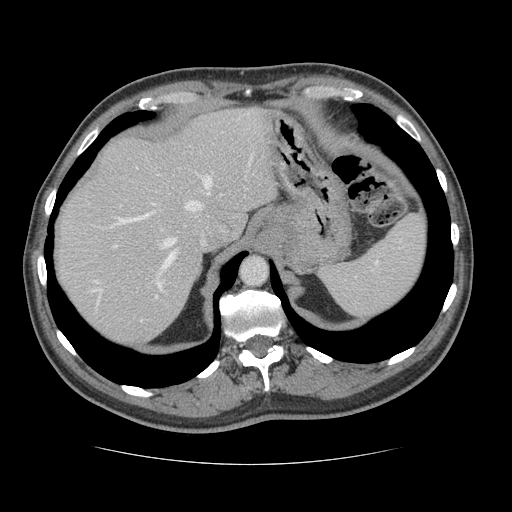 Abdomen. CT slice.
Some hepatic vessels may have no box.
hepatic_vessel:
  - <box>203,176,211,194</box>
  - <box>143,214,148,217</box>
  - <box>97,298,98,304</box>
  - <box>185,200,200,209</box>
  - <box>161,252,175,269</box>
  - <box>152,203,154,204</box>
  - <box>155,295,156,297</box>
  - <box>94,281,98,282</box>
  - <box>156,280,162,289</box>
  - <box>91,289,101,296</box>
  - <box>161,238,175,246</box>
  - <box>113,245,116,246</box>
  - <box>115,216,140,224</box>